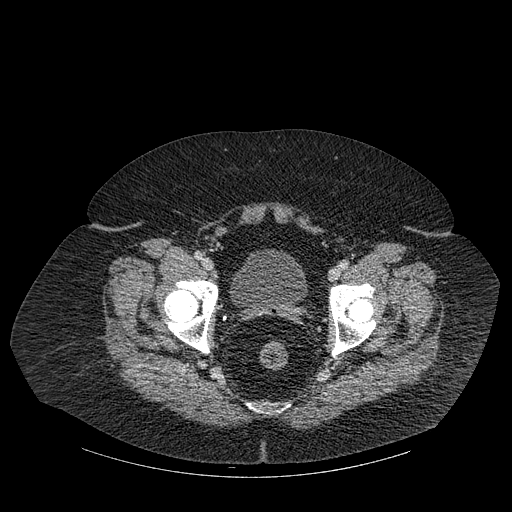

Computed tomography | Image size 512x512
* bone: [x1=246, y1=403, x2=280, y2=413], [x1=164, y1=280, x2=217, y2=353], [x1=329, y1=283, x2=377, y2=356]
* urinary bladder: [x1=231, y1=249, x2=307, y2=320]